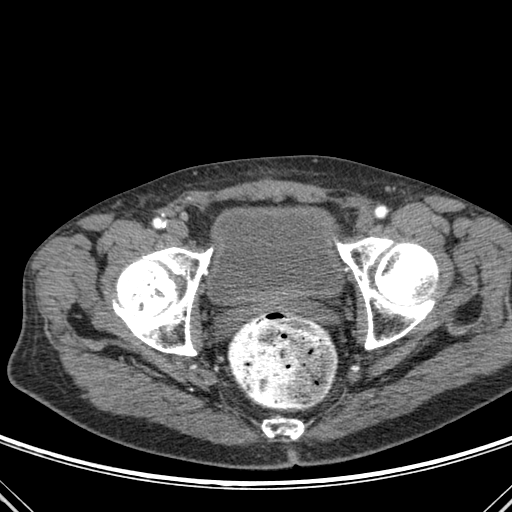

512x512, CT slice
Bone at bbox=[336, 234, 438, 349]; bbox=[261, 418, 304, 439]; bbox=[112, 247, 212, 356].
Urinary bladder at bbox=[208, 204, 346, 301].